CT scan slice, Field of view 360 mm wide, 5.00 mm slice spacing, 512x512 px
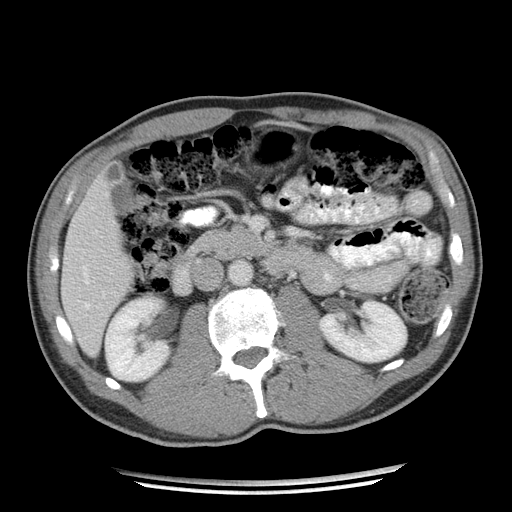

The pancreas lies within bbox(202, 226, 260, 258).